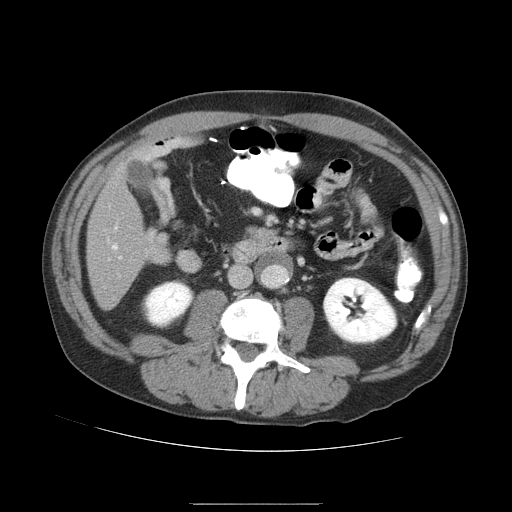
Abdomen; CT image; Image size 512x512

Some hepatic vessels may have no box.
3 hepatic vessel regions appear at {"x1": 112, "y1": 244, "x2": 116, "y2": 248}, {"x1": 115, "y1": 224, "x2": 117, "y2": 229}, {"x1": 119, "y1": 257, "x2": 121, "y2": 258}.